CT image | Abdomen 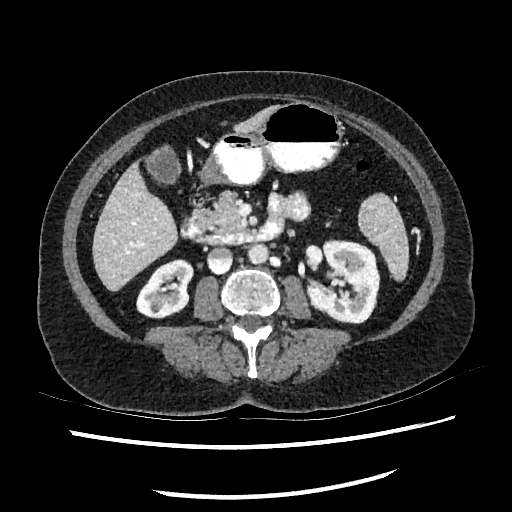

2 liver regions are bounded by 92:164:175:290, 235:109:272:130. 2 kidney regions appear at 137:260:192:316, 307:242:378:322.